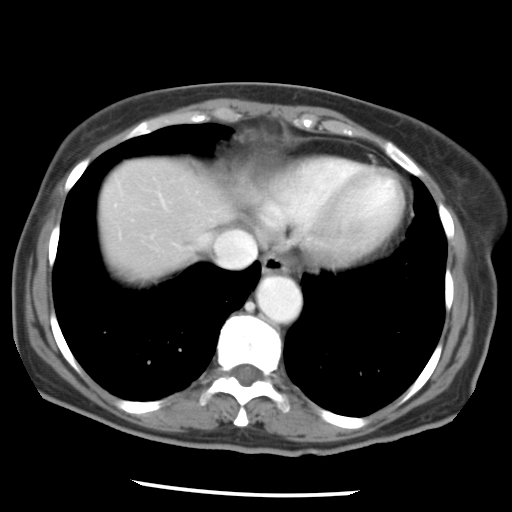 CT image

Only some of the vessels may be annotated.
Findings:
- hepatic vessel: x1=215, y1=231, x2=254, y2=266; x1=200, y1=235, x2=208, y2=244